35x49. MR image. Hippocampus.

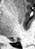 • posterior hippocampus: 8, 38, 13, 40